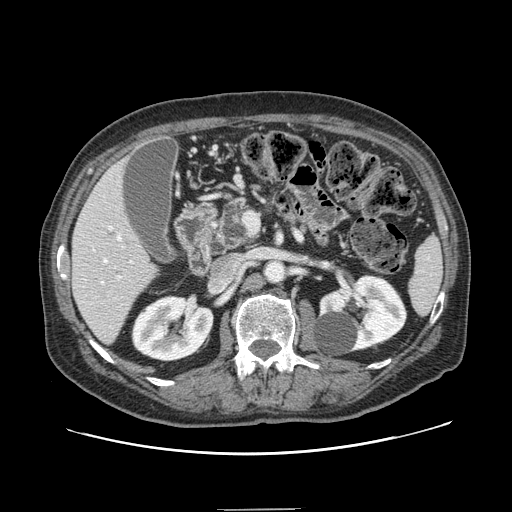

Image size 512x512, Computed tomography
Segmented structures:
* pancreas: box=[211, 192, 258, 252]